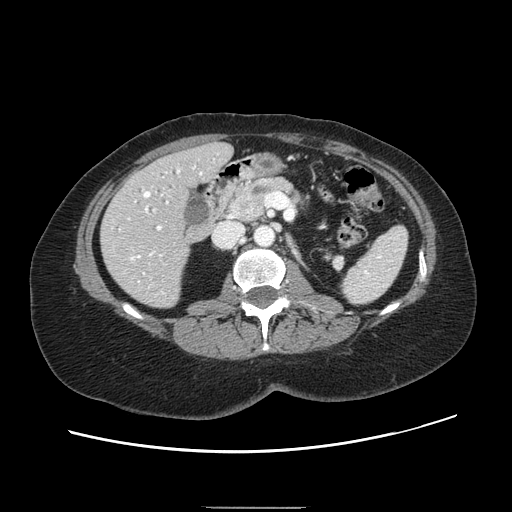
CT
pancreas: 325:252:346:270, 223:178:305:221 | pancreatic tumor: 234:195:262:219